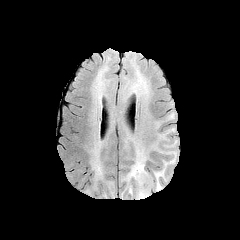
FLAIR MR image.
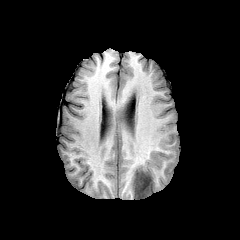
T1-weighted MR of the same slice.
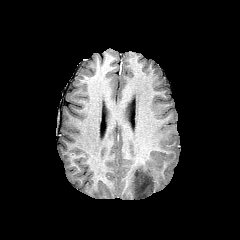
Post-contrast T1-weighted MR of the same slice.
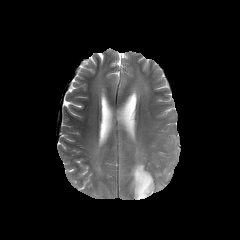
T2-weighted MR image.
Edema: x1=124 y1=149 x2=150 y2=198, x1=154 y1=168 x2=165 y2=189, x1=91 y1=150 x2=101 y2=174.
Non-enhancing tumor core: x1=134 y1=169 x2=152 y2=195.